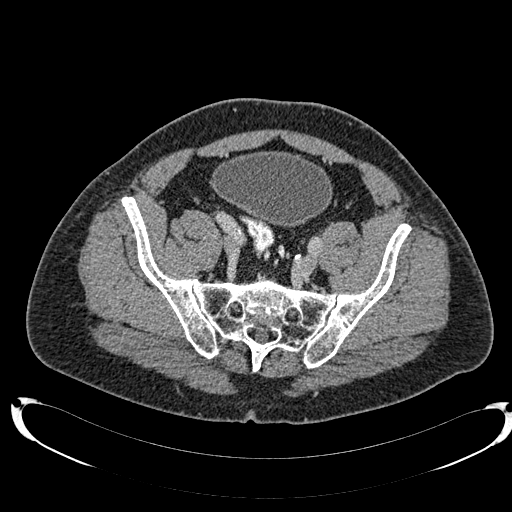 Pelvis; CT image
The urinary bladder is located at 212:151:332:227.